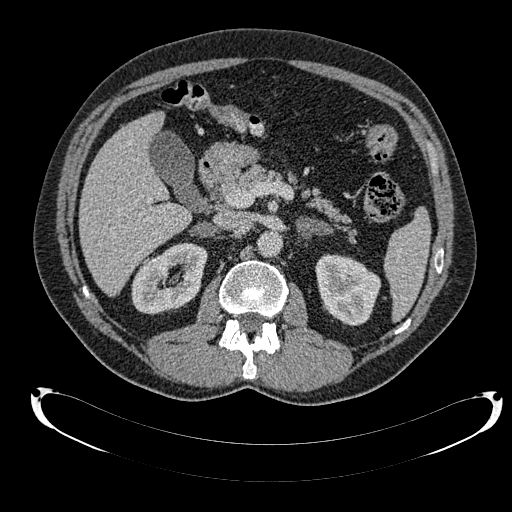 CT. Abdomen.

* kidney: left=316, top=255, right=380, bottom=324; left=132, top=243, right=206, bottom=313
* liver: left=79, top=112, right=191, bottom=295